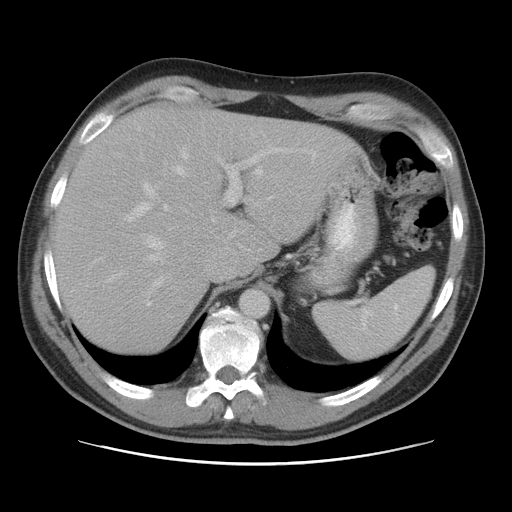 512x512 | CT scan slice | Liver

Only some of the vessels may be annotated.
Hepatic vessel — [243,146,291,163], [164,205,167,210], [181,149,187,159], [125,182,155,221], [146,301,150,305], [226,166,240,206], [173,165,185,175], [145,235,164,260], [255,168,262,175].